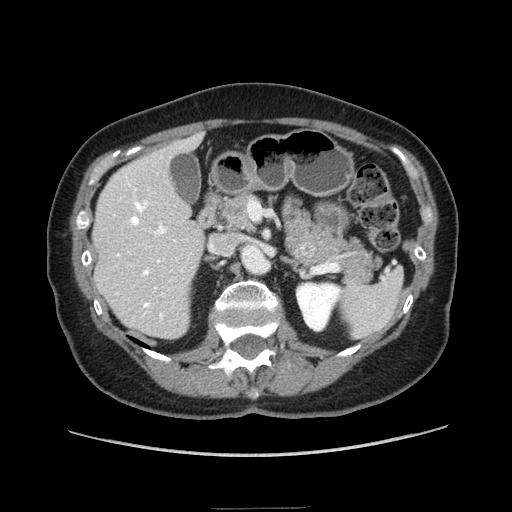
Computed tomography. {"pancreatic_tumor": ["rect(298, 242, 315, 259)"], "pancreas": ["rect(219, 196, 250, 227)", "rect(283, 203, 377, 285)"]}